Head, 240x240 px
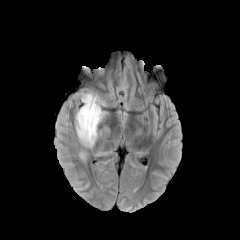
FLAIR MRI.
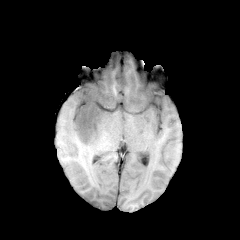
Same slice, T1-weighted MR image.
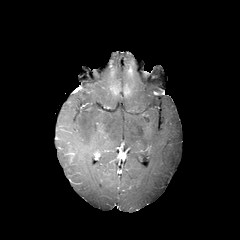
Post-contrast T1-weighted MR image.
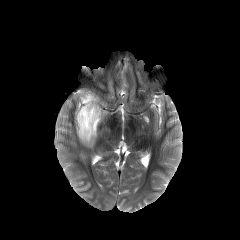
T2-weighted MR.
The edema appears at box=[74, 89, 107, 148].